CT scan slice. Slice index 315. 512x512. 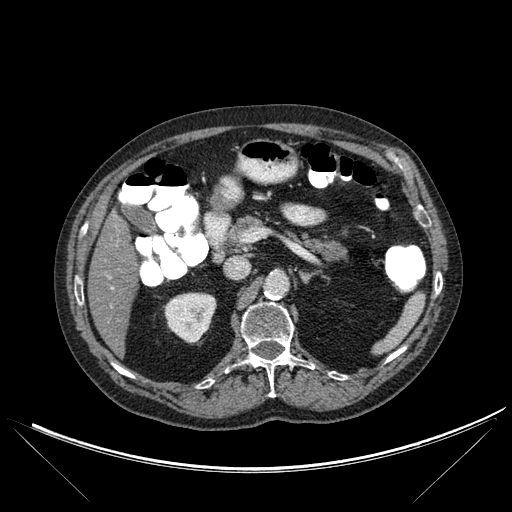

bone:
  - x1=197 y1=380 x2=211 y2=388
  - x1=241 y1=302 x2=302 y2=396
  - x1=386 y1=347 x2=405 y2=361
  - x1=329 y1=371 x2=346 y2=380
  - x1=112 y1=363 x2=134 y2=377
  - x1=75 y1=287 x2=83 y2=304
  - x1=435 y1=272 x2=442 y2=293
liver:
  - x1=88 y1=209 x2=141 y2=358
kidney:
  - x1=165 y1=293 x2=215 y2=342